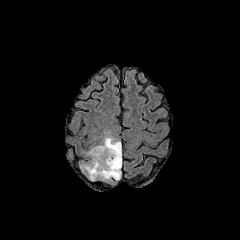
FLAIR magnetic resonance.
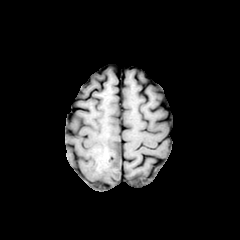
T1-weighted MR image.
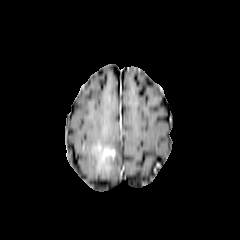
Post-contrast T1-weighted MRI of the same slice.
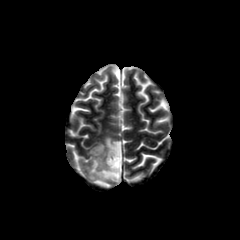
T2-weighted magnetic resonance.
{"edema": ["rect(82, 132, 121, 181)"], "non-enhancing_tumor_core": ["rect(93, 144, 119, 176)"], "enhancing_tumor": ["rect(99, 146, 115, 157)"]}